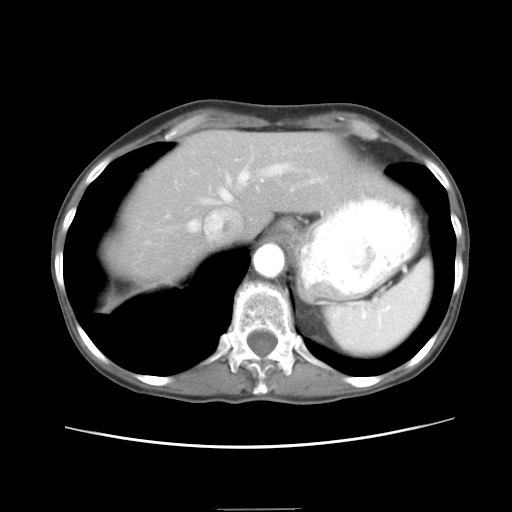 Abdomen. Computed tomography. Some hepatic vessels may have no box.
hepatic_vessel:
  - 189,221,197,229
  - 220,189,230,200
  - 239,171,247,183